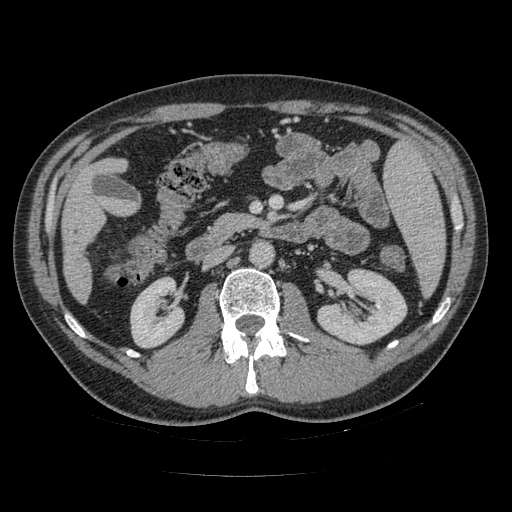
Abdomen, Image size 512x512, CT scan slice
The pancreas lies within box(212, 213, 263, 238).